Field of view 385 mm wide, 0.80 mm slice spacing. Computed tomography. Abdomen. 512x512.

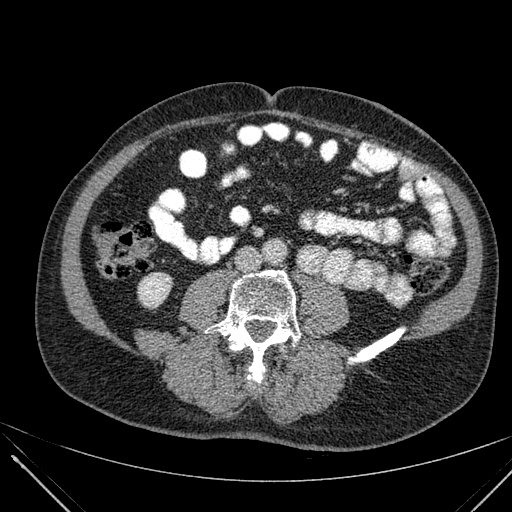

kidney: [138,273,171,307]